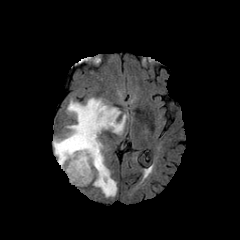
FLAIR MR.
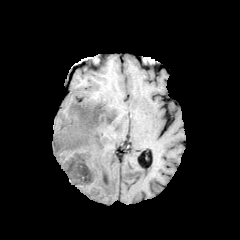
T1-weighted magnetic resonance.
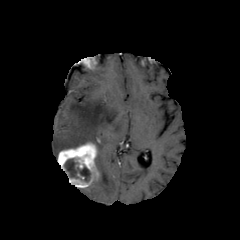
Post-contrast T1-weighted MRI of the same slice.
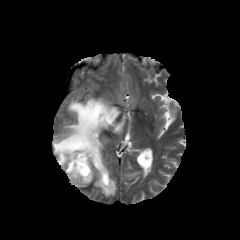
T2-weighted MR image.
240x240 px
The enhancing tumor appears at <box>57,142,100,187</box>. 2 non-enhancing tumor core regions are located at <box>79,167,90,180</box>, <box>65,159,76,176</box>. The edema is located at <box>53,97,127,197</box>.